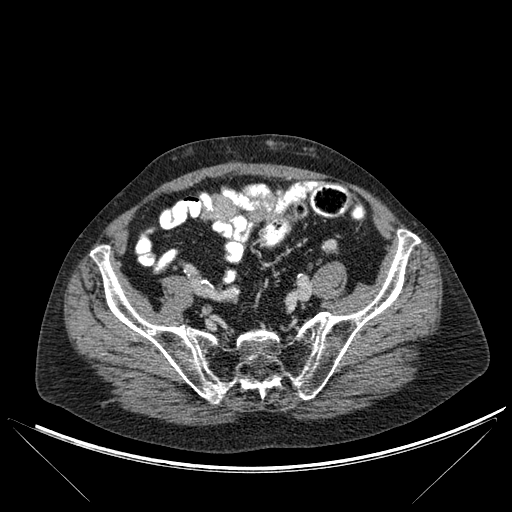
512x512, CT image
Bone = left=240, top=376, right=280, bottom=397; left=90, top=229, right=420, bottom=403.